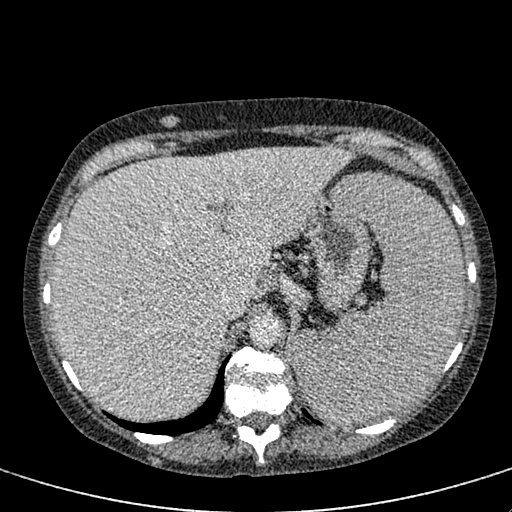

CT. 512x512. Liver. The liver appears at [x1=52, y1=148, x2=356, y2=418].